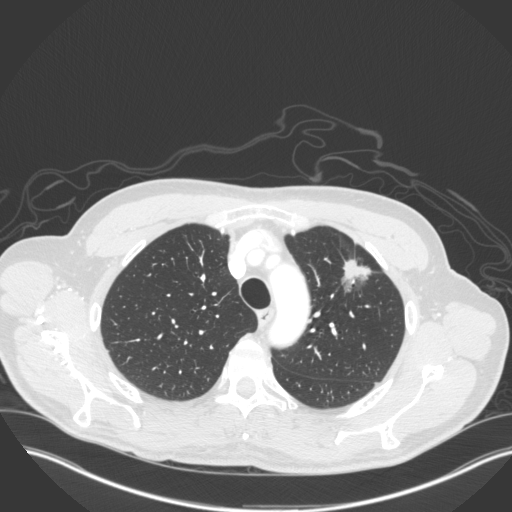

Image size 512x512 | CT scan slice | Thorax
Annotated regions:
* lung tumor: (x1=340, y1=257, x2=371, y2=295)